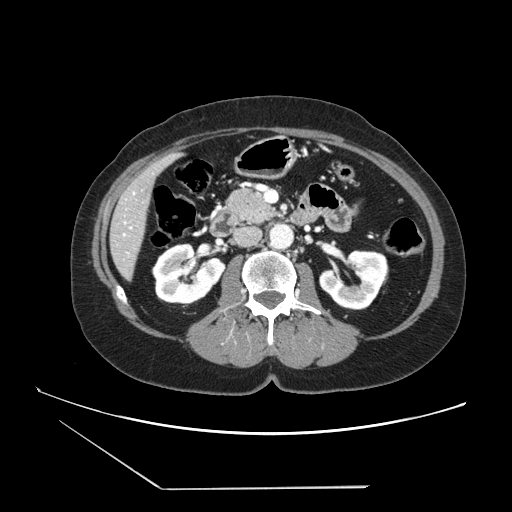

CT scan slice

pancreas: 226 189 276 223